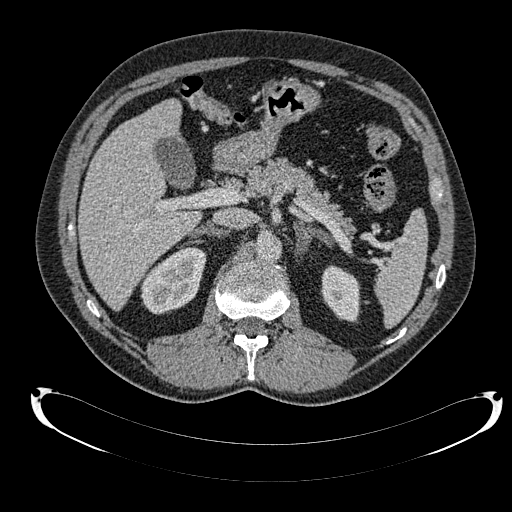 CT

Liver — x1=79, y1=100, x2=200, y2=309.
Kidney — x1=142, y1=248, x2=205, y2=313; x1=322, y1=266, x2=358, y2=320.